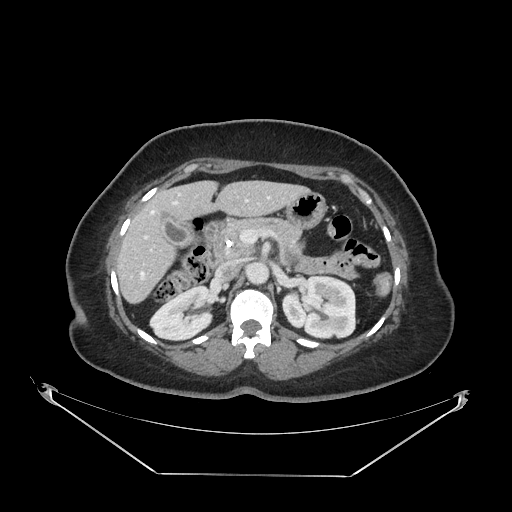
Computed tomography | 512x512
Pancreas at (225, 218, 306, 267).